Image size 240x240
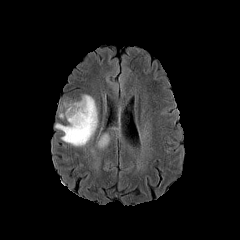
FLAIR MRI.
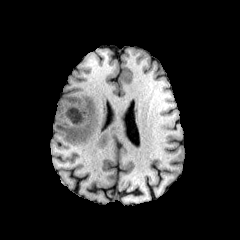
Same slice, T1-weighted magnetic resonance.
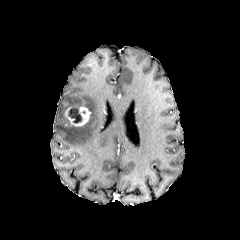
Same slice, post-contrast T1-weighted MR image.
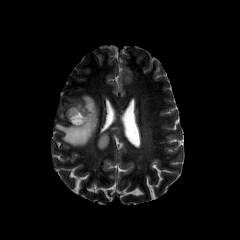
T2-weighted magnetic resonance of the same slice.
enhancing_tumor:
  - 63 105 91 126
non-enhancing_tumor_core:
  - 69 105 82 123
edema:
  - 97 133 108 148
  - 55 94 97 146